512x512. Slice 441/908. CT slice. Abdomen. Image width 404 mm.
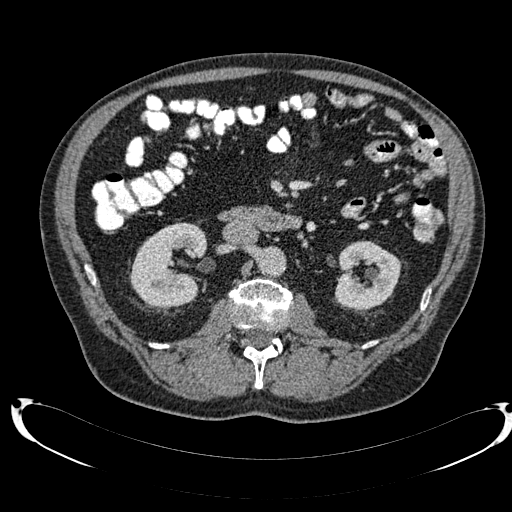 Kidney: (335,241,400,310), (130,223,206,308).